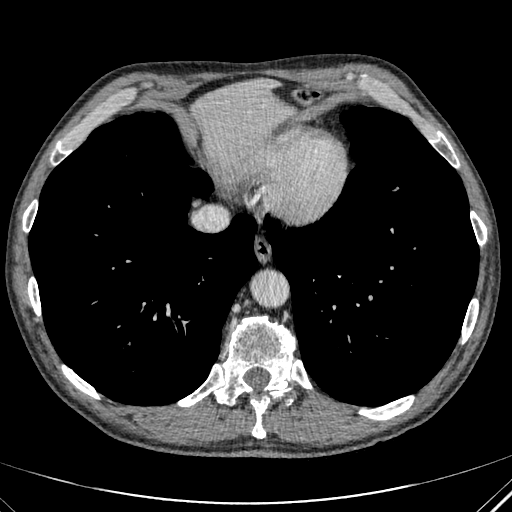 Liver. Computed tomography. Liver = [191,79,294,162].